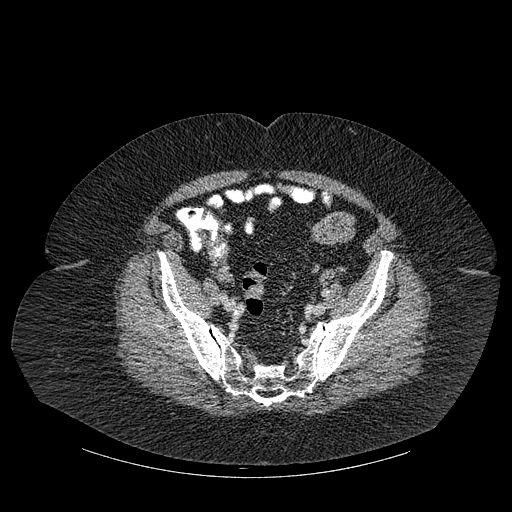 CT image
<segmentation>
  <bone>158, 250, 392, 405; 226, 190, 241, 201</bone>
</segmentation>